CT slice. Slice 547/647. 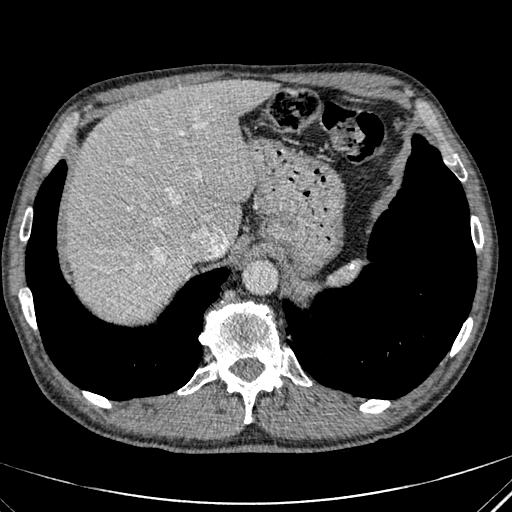
Segmented structures:
• liver: l=67, t=79, r=277, b=320